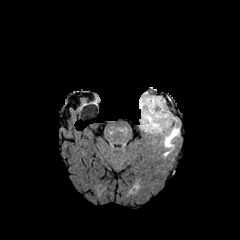
FLAIR magnetic resonance.
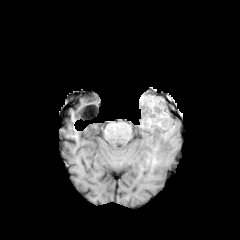
T1-weighted magnetic resonance.
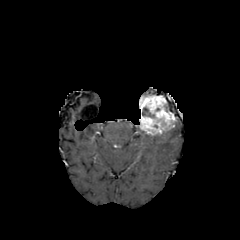
Post-contrast T1-weighted magnetic resonance.
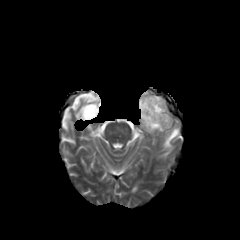
T2-weighted MRI.
Findings:
- edema: (161, 124, 179, 157)
- enhancing tumor: (139, 93, 177, 132)